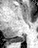
MRI. posterior hippocampus: x1=14, y1=36, x2=24, y2=41